Slice 76 of 155
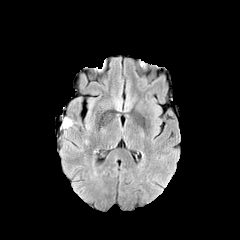
FLAIR MR image.
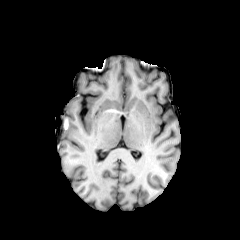
T1-weighted magnetic resonance.
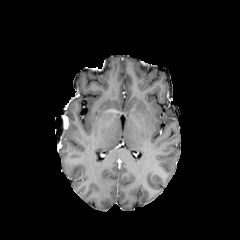
Same slice, post-contrast T1-weighted MRI.
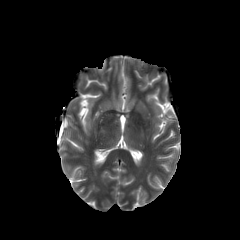
Same slice, T2-weighted MR.
Findings:
• enhancing tumor: 63 116 67 127
• edema: 64 117 73 136